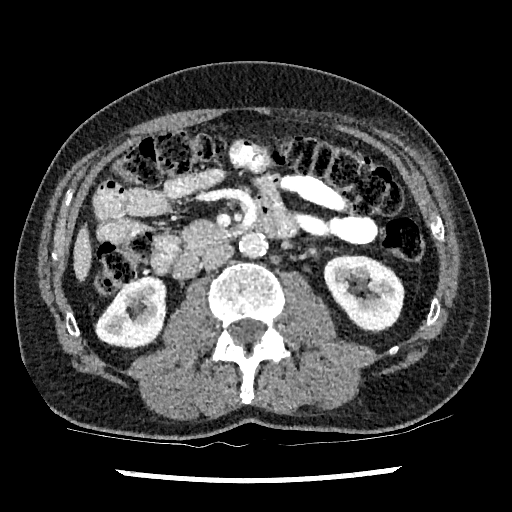 Image size 512x512 | CT slice
<segmentation>
  <liver>l=74, t=226, r=90, b=280</liver>
  <kidney>l=325, t=257, r=402, b=329; l=97, t=277, r=164, b=346</kidney>
</segmentation>